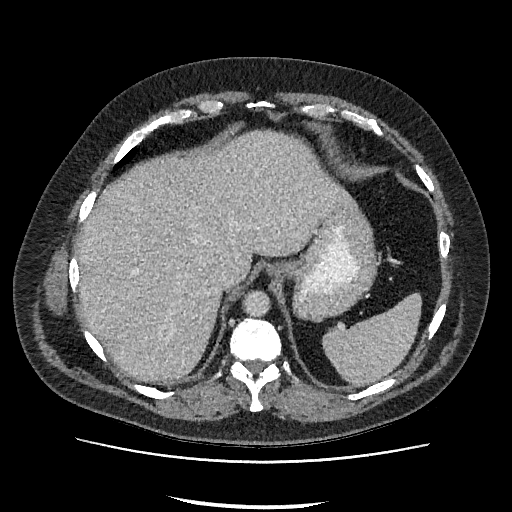
CT scan slice; Abdomen

Segmented structures:
* liver: {"x1": 79, "y1": 132, "x2": 356, "y2": 379}